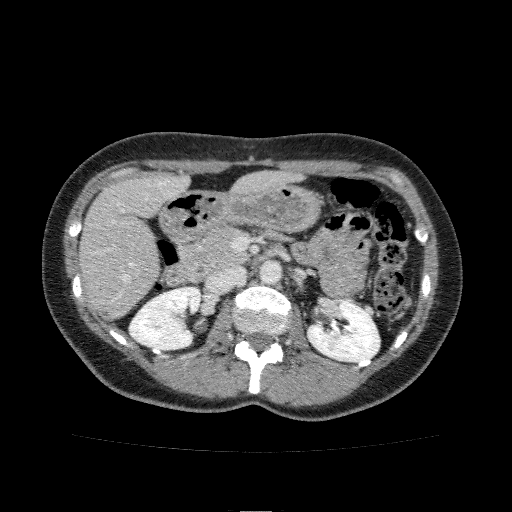

CT image. {"kidney": ["[129, 287, 200, 349]", "[308, 301, 379, 362]"], "liver": ["[79, 173, 189, 319]", "[229, 170, 304, 193]"]}